Brain, Field of view 240 mm wide, 1.00 mm slice spacing, 240x240
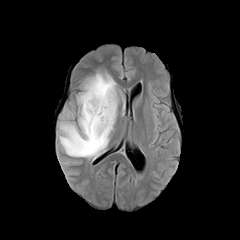
FLAIR magnetic resonance.
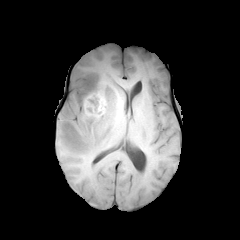
T1-weighted magnetic resonance.
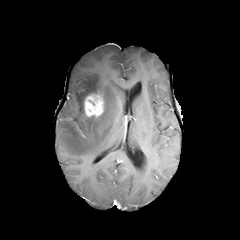
Same slice, post-contrast T1-weighted magnetic resonance.
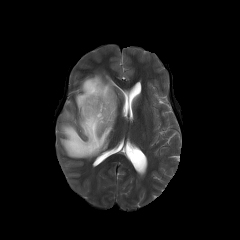
T2-weighted MRI.
<segmentation>
  <edema><bbox>56, 72, 118, 161</bbox></edema>
  <enhancing_tumor><bbox>85, 96, 103, 116</bbox></enhancing_tumor>
</segmentation>